FLAIR magnetic resonance.
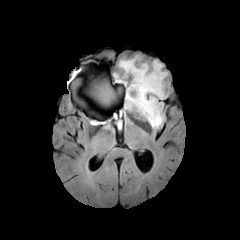
T1-weighted MR.
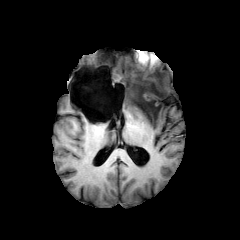
Post-contrast T1-weighted MR image.
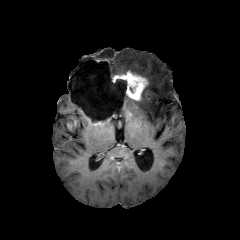
T2-weighted MR image.
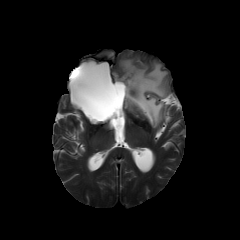
The enhancing tumor is bounded by box=[114, 70, 147, 101]. 4 non-enhancing tumor core regions appear at box=[116, 79, 126, 89]; box=[106, 116, 120, 127]; box=[94, 83, 118, 105]; box=[126, 68, 161, 119]. The edema is located at box=[119, 59, 168, 130].